Liver; CT 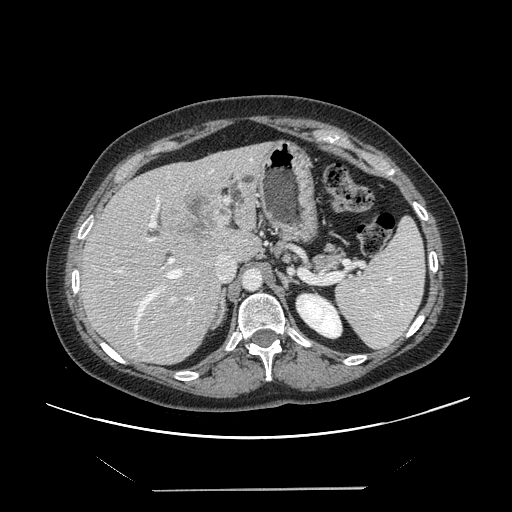 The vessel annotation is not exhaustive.
<segmentation>
  <liver_tumor>(170, 184, 224, 254)</liver_tumor>
  <hepatic_vessel>(187, 268, 189, 269), (215, 252, 235, 281), (94, 269, 95, 271), (185, 297, 193, 302), (148, 196, 159, 227), (145, 238, 154, 241), (170, 297, 175, 302), (110, 282, 112, 284), (166, 268, 183, 280), (231, 238, 240, 242), (168, 258, 174, 264), (131, 286, 165, 330), (117, 268, 123, 272)</hepatic_vessel>
</segmentation>